CT. Field of view 400x400 mm. 512x512 px.

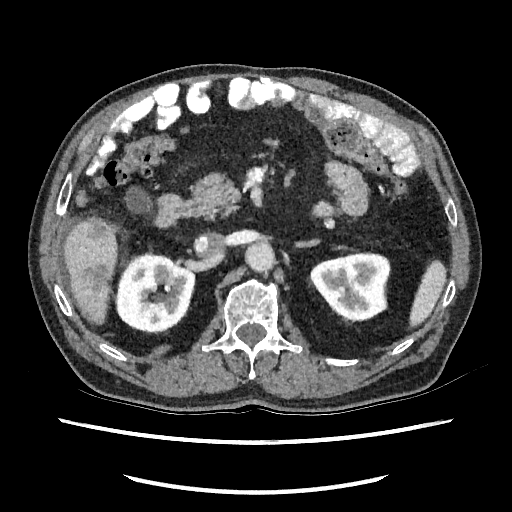 Liver: (x1=65, y1=218, x2=116, y2=321).
Liver lesion: (x1=89, y1=218, x2=108, y2=239), (x1=85, y1=265, x2=110, y2=289).
Kidney: (x1=310, y1=253, x2=389, y2=321), (x1=115, y1=252, x2=194, y2=332).